Brain | Field of view 240 mm wide, 1.00 mm slice spacing
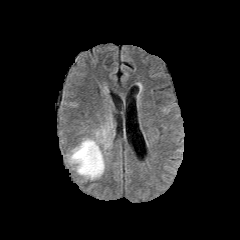
FLAIR MRI.
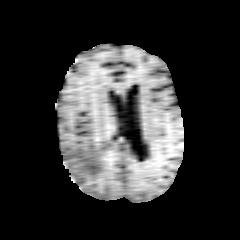
Same slice, T1-weighted MR image.
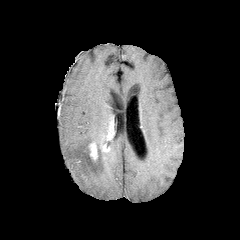
Post-contrast T1-weighted magnetic resonance.
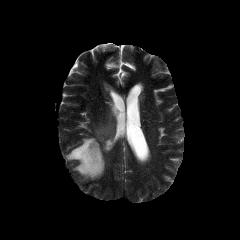
T2-weighted MR image.
The non-enhancing tumor core is bounded by [85, 146, 97, 160]. The edema is at [66, 123, 113, 180]. The enhancing tumor is located at [89, 141, 97, 158].